Head
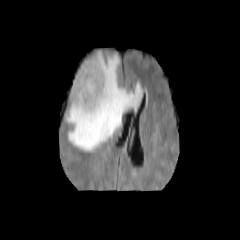
FLAIR MR.
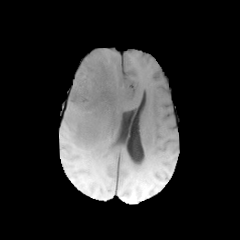
Same slice, T1-weighted MR.
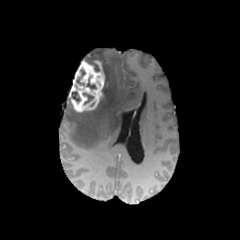
Post-contrast T1-weighted MR image of the same slice.
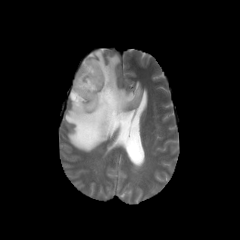
Same slice, T2-weighted MR.
edema: 65, 50, 142, 151 | non-enhancing tumor core: 98, 75, 107, 104; 82, 93, 93, 104; 71, 91, 80, 101; 85, 60, 99, 71 | enhancing tumor: 67, 60, 104, 112